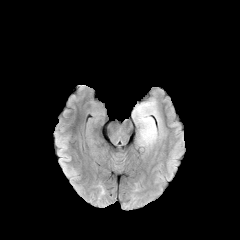
FLAIR MRI.
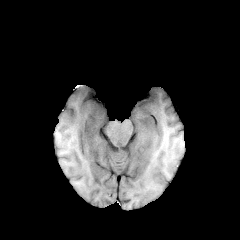
T1-weighted MR.
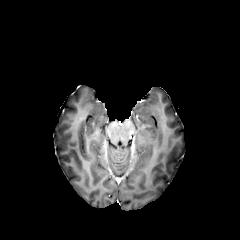
Same slice, post-contrast T1-weighted MR image.
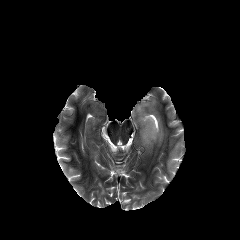
T2-weighted MR.
Edema — [132,98,162,147].